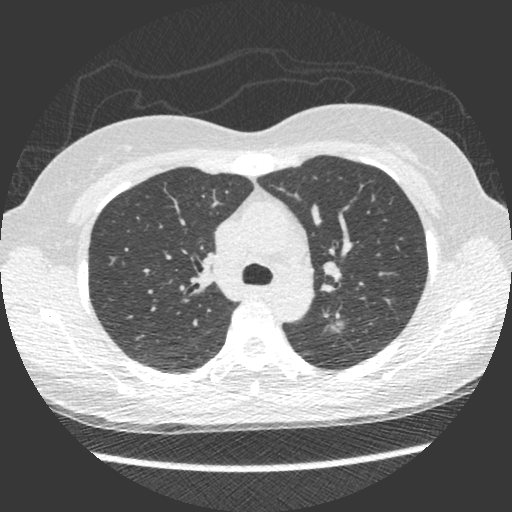

Lung, 512x512 px, CT image
<segmentation>
  <lung_tumor><bbox>323, 320, 345, 335</bbox></lung_tumor>
</segmentation>